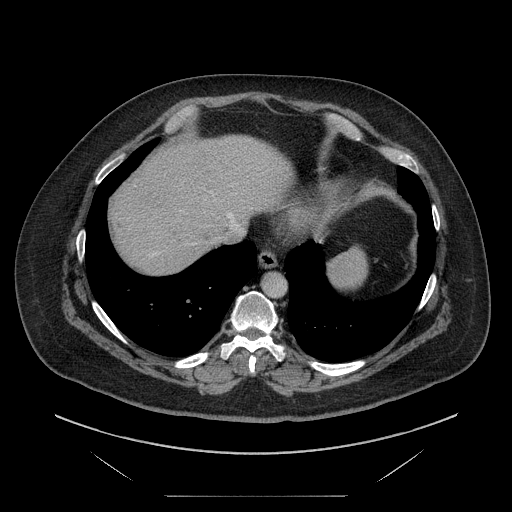 Image size 512x512; CT
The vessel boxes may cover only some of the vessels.
Annotated regions:
* hepatic vessel: box(215, 211, 242, 241)